Slice index 127; Brain
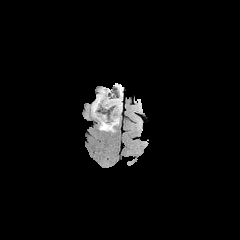
FLAIR magnetic resonance.
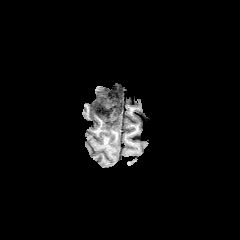
Same slice, T1-weighted MRI.
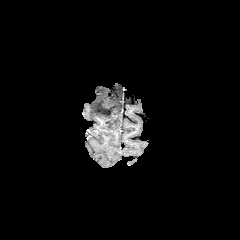
Post-contrast T1-weighted MRI of the same slice.
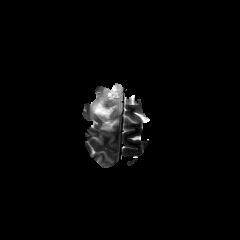
T2-weighted MR image.
The edema lies within (91, 86, 122, 131). 3 non-enhancing tumor core regions are located at (112, 107, 121, 113), (101, 120, 117, 127), (94, 96, 109, 118).